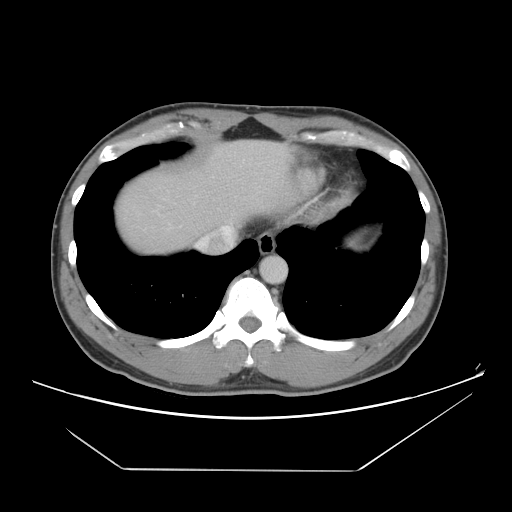 CT
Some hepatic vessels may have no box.
Hepatic vessel: [x1=197, y1=226, x2=234, y2=249].